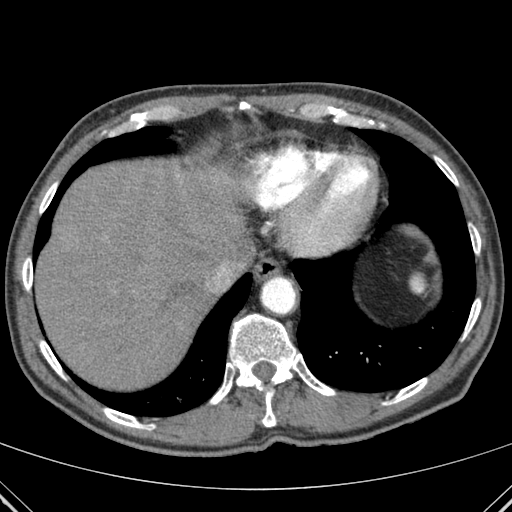
CT slice
{"liver": ["x1=33, y1=160, x2=249, y2=390"], "lung": ["x1=36, y1=127, x2=174, y2=256", "x1=63, y1=273, x2=251, y2=416", "x1=292, y1=128, x2=475, y2=392"], "bone": ["x1=39, y1=182, x2=57, y2=213", "x1=239, y1=101, x2=249, y2=109", "x1=434, y1=156, x2=458, y2=185", "x1=462, y1=298, x2=480, y2=338", "x1=39, y1=340, x2=64, y2=378", "x1=470, y1=227, x2=480, y2=253", "x1=389, y1=378, x2=427, y2=403", "x1=103, y1=408, x2=154, y2=429", "x1=210, y1=314, x2=335, y2=404", "x1=22, y1=258, x2=32, y2=290", "x1=262, y1=393, x2=275, y2=426"]}